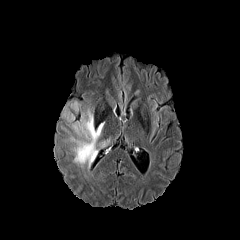
FLAIR MR.
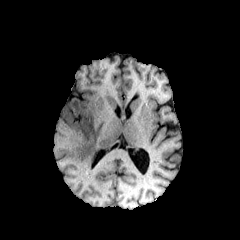
T1-weighted magnetic resonance of the same slice.
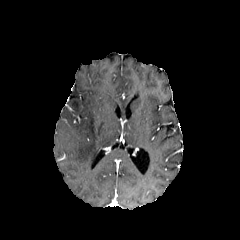
Same slice, post-contrast T1-weighted MR image.
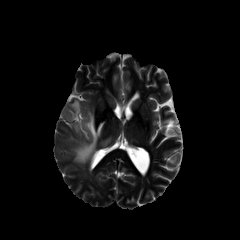
T2-weighted magnetic resonance of the same slice.
Image size 240x240
The edema is at 74,113,105,168.